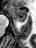

MR image.
Annotated regions:
• anterior hippocampus: 11 7 26 21